Computed tomography 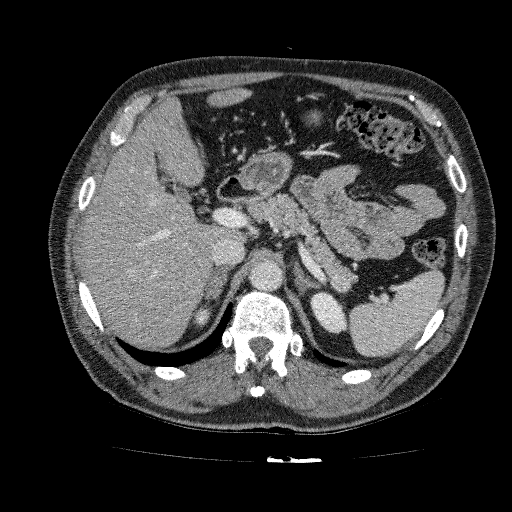
kidney: box(311, 293, 345, 332); box(196, 310, 208, 323) | liver: box(208, 88, 251, 107); box(81, 97, 247, 348)